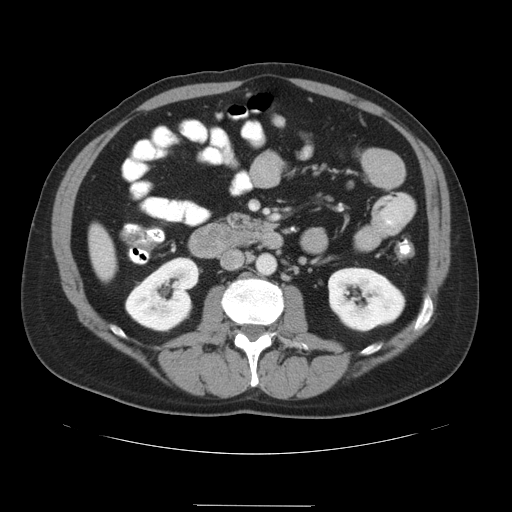

CT | 512x512

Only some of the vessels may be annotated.
hepatic vessel: <bbox>105, 258, 109, 260</bbox>, <bbox>99, 252, 103, 255</bbox>